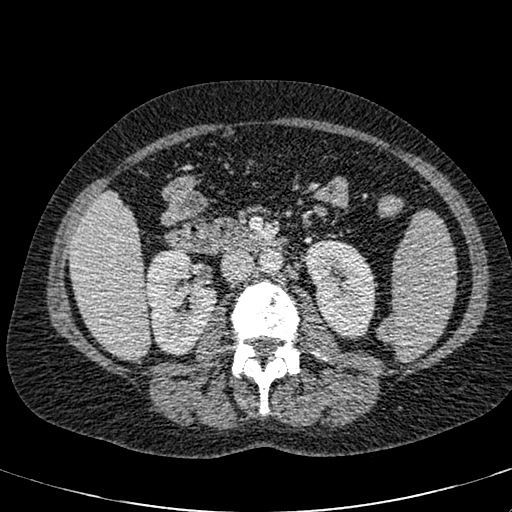
CT slice.
{
  "kidney": [
    "box=[305, 241, 374, 337]",
    "box=[146, 248, 216, 354]"
  ],
  "liver": [
    "box=[70, 194, 147, 358]"
  ]
}